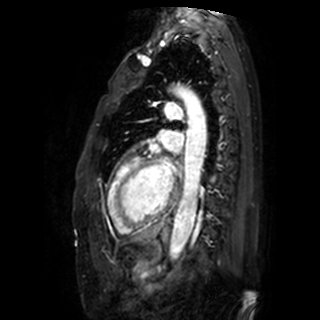 Magnetic resonance.

{
  "left_atrium": [
    "l=162, t=131, r=182, b=150",
    "l=161, t=166, r=172, b=182"
  ]
}